CT. Slice index 465. Field of view 432x432 mm. Image size 512x512.

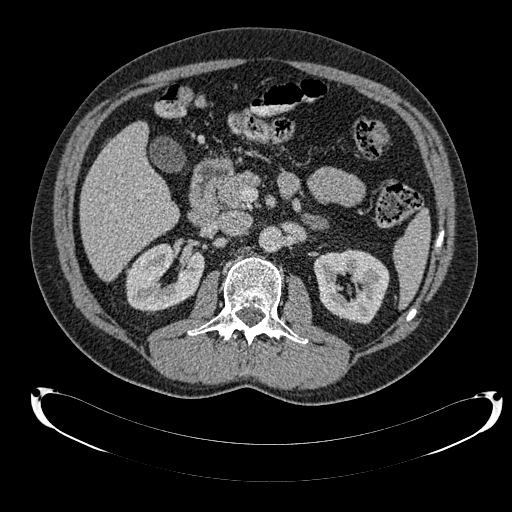

Kidney — (126, 244, 203, 310), (314, 250, 388, 322).
Liver — (80, 122, 179, 280).